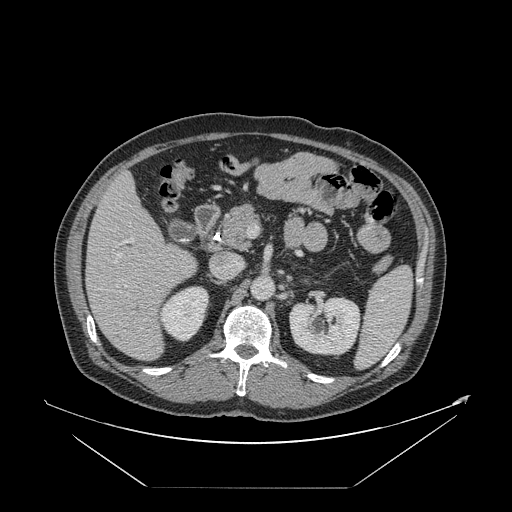 512x512; CT image; Abdomen

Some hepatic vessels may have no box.
{
  "hepatic_vessel": [
    "(121, 239, 133, 243)",
    "(114, 260, 116, 263)",
    "(117, 254, 120, 257)"
  ]
}